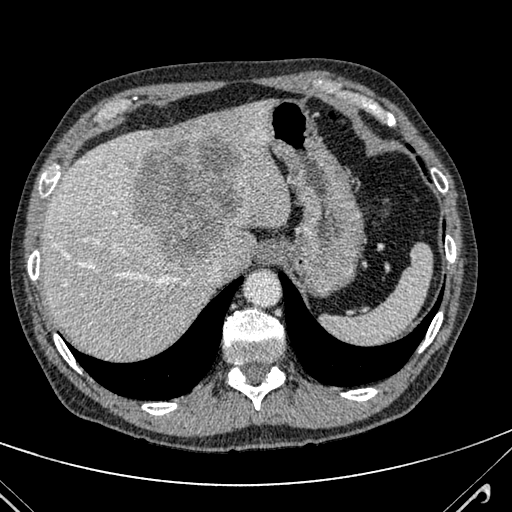
CT scan slice
Hepatic lesion — [132,135,244,265].
Liver — [43,98,290,358].